CT image.

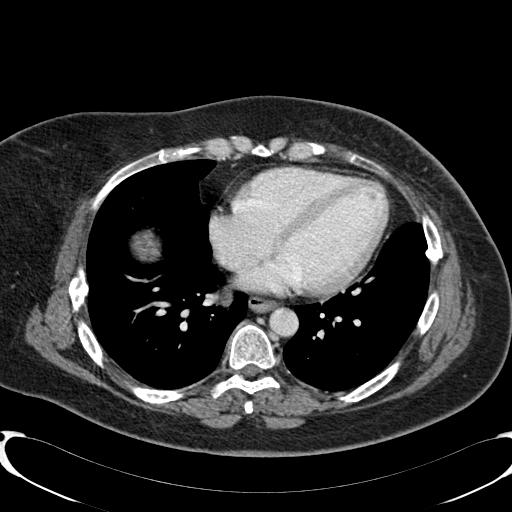
The liver is located at box=[131, 229, 160, 261].